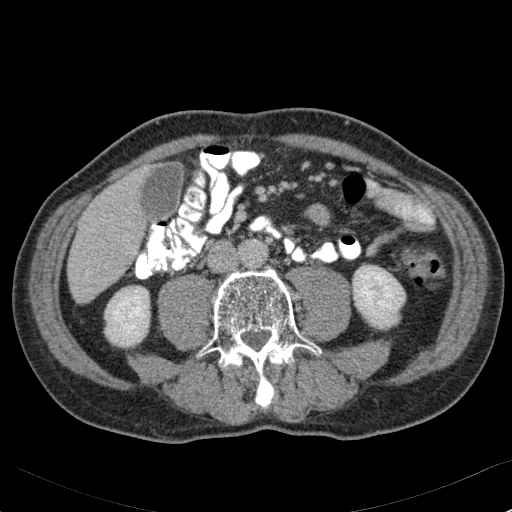

CT scan slice
Liver: bounding box bbox=[68, 165, 146, 302].
Kidney: bounding box bbox=[105, 286, 149, 346]; bbox=[353, 265, 405, 328].